CT scan slice 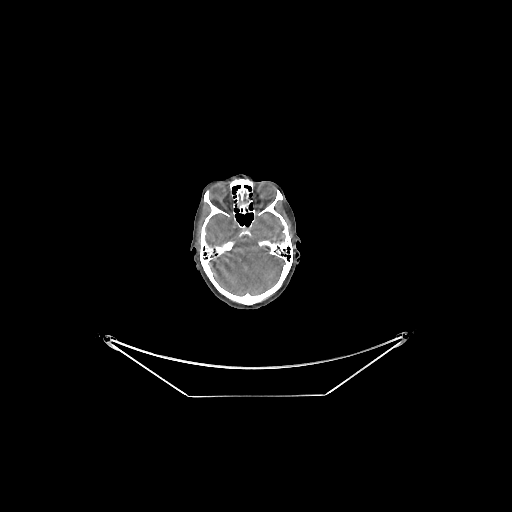 The brain is at box(205, 212, 285, 295).